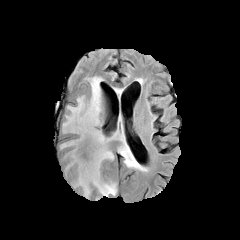
FLAIR MRI.
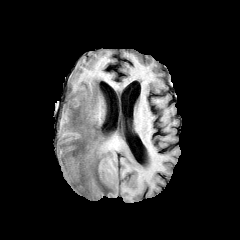
T1-weighted MR of the same slice.
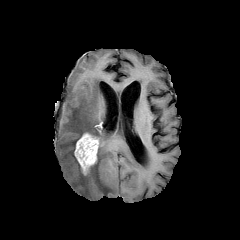
Post-contrast T1-weighted magnetic resonance of the same slice.
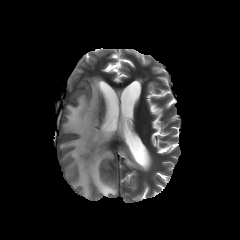
Same slice, T2-weighted MR image.
<segmentation>
  <edema>(118,124,136,167), (60,76,117,199)</edema>
  <non-enhancing_tumor_core>(82,144,92,159)</non-enhancing_tumor_core>
  <enhancing_tumor>(74,133,99,174)</enhancing_tumor>
</segmentation>